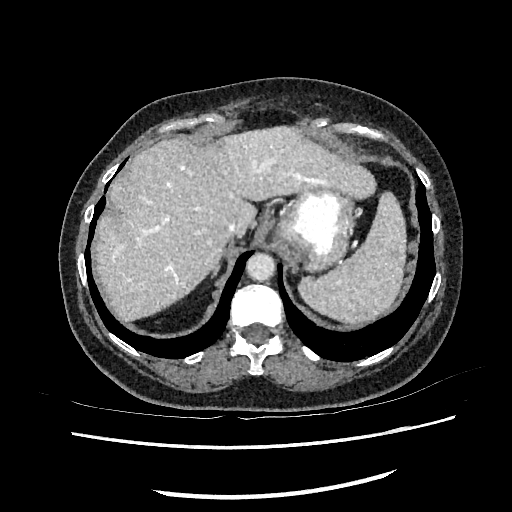 CT. Abdomen.

Liver — (95, 126, 374, 320).